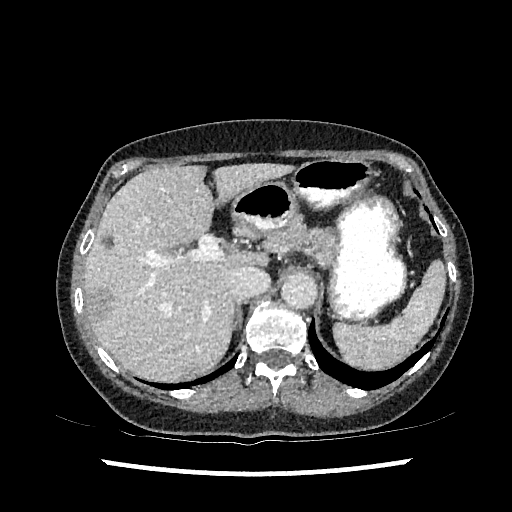 CT.

* focal liver lesion: <bbox>101, 236, 114, 247</bbox>, <bbox>86, 287, 112, 325</bbox>
* liver: <bbox>86, 164, 292, 378</bbox>